CT slice. Slice index 46. 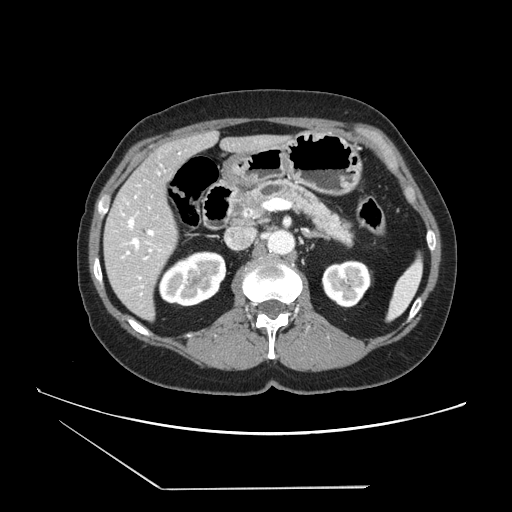 The pancreas is at [247,181,351,245]. The pancreatic tumor is bounded by [237,194,259,208].